FLAIR MR image.
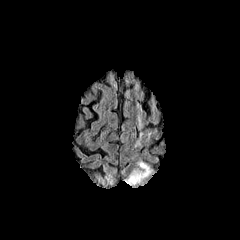
T1-weighted magnetic resonance.
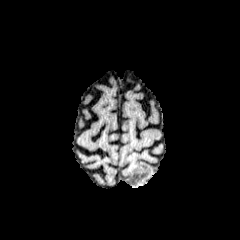
Post-contrast T1-weighted MRI.
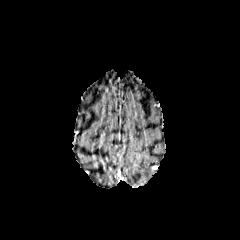
T2-weighted magnetic resonance.
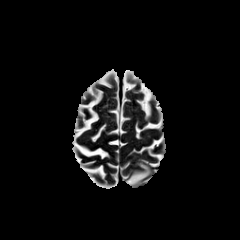
The edema lies within [124, 159, 152, 187].